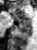
Image size 37x50; MRI slice
<segmentation>
  <posterior_hippocampus>15:23:31:33</posterior_hippocampus>
  <anterior_hippocampus>12:13:30:22</anterior_hippocampus>
</segmentation>